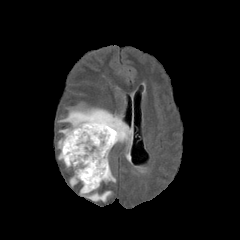
FLAIR MR.
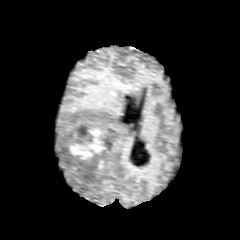
T1-weighted magnetic resonance.
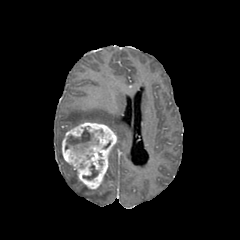
Post-contrast T1-weighted MR image.
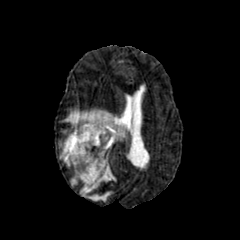
Same slice, T2-weighted MR.
240x240 | Head
2 non-enhancing tumor core regions are located at [68, 130, 90, 144], [88, 166, 97, 178]. 3 edema regions are bounded by [59, 108, 132, 142], [104, 167, 115, 182], [80, 187, 111, 201]. The enhancing tumor is located at [61, 121, 117, 193].